CT scan slice 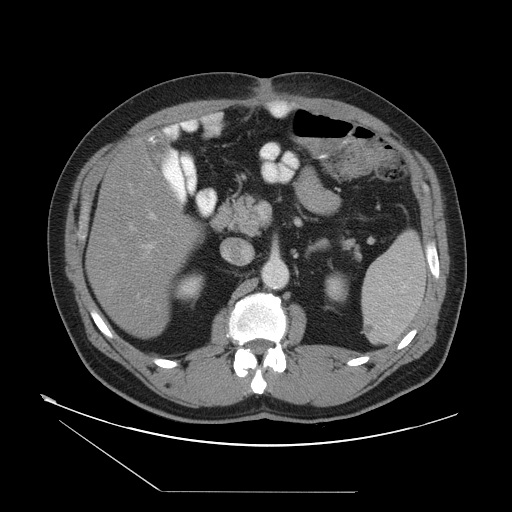

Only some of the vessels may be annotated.
7 hepatic vessel regions appear at region(112, 239, 114, 241); region(122, 255, 123, 256); region(141, 243, 153, 259); region(147, 298, 149, 300); region(129, 224, 135, 231); region(167, 231, 169, 232); region(147, 210, 154, 219).